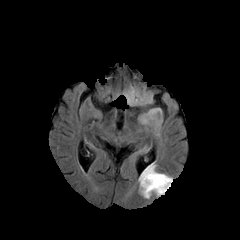
FLAIR MRI.
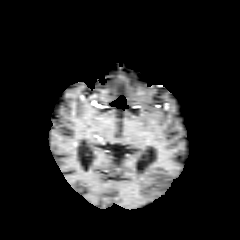
Same slice, T1-weighted MR image.
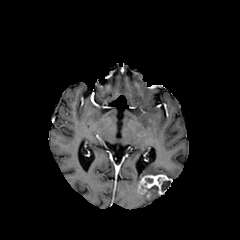
Post-contrast T1-weighted MR image.
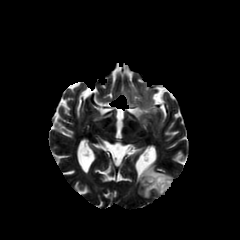
T2-weighted magnetic resonance.
Brain.
non-enhancing tumor core: box(161, 181, 170, 191) | enhancing tumor: box(138, 174, 172, 194) | edema: box(137, 160, 163, 184); box(138, 188, 160, 199)